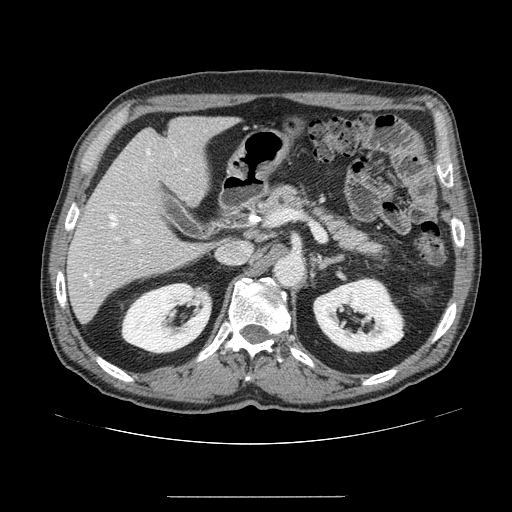 Image size 512x512; Abdomen; CT
<segmentation>
  <pancreas>region(254, 182, 393, 268)</pancreas>
</segmentation>